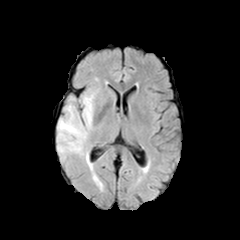
FLAIR magnetic resonance.
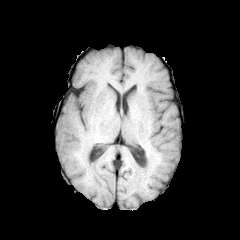
T1-weighted magnetic resonance.
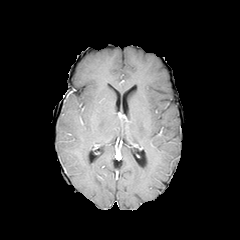
Post-contrast T1-weighted magnetic resonance of the same slice.
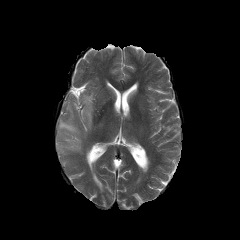
T2-weighted MR image of the same slice.
240x240 px.
The edema is at x1=56 y1=90 x2=96 y2=160.